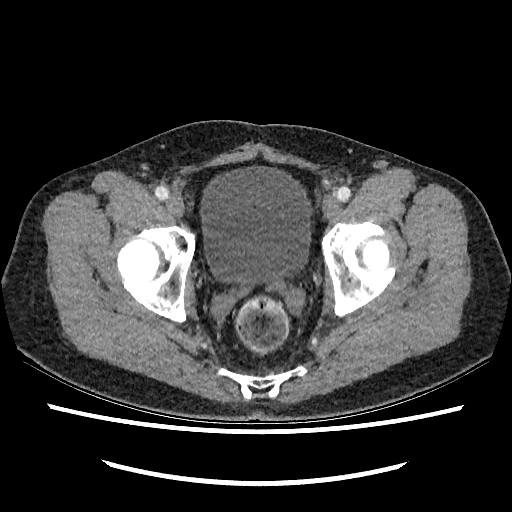 Pelvis | CT
{"urinary_bladder": ["199,166,313,288"]}